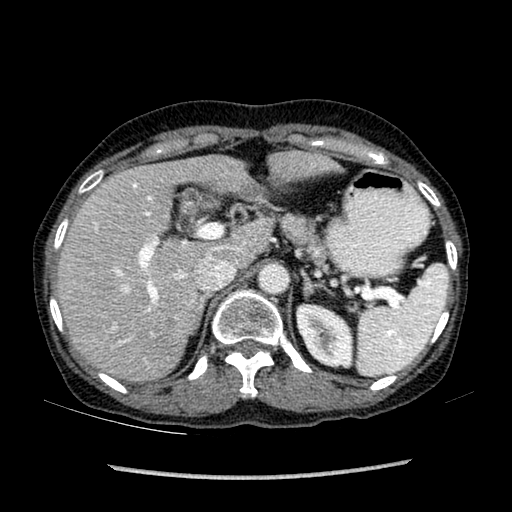 CT, Abdomen
2 liver regions are bounded by bbox=[270, 152, 331, 178]; bbox=[58, 157, 271, 380]. The kidney is bounded by bbox=[297, 305, 350, 365].